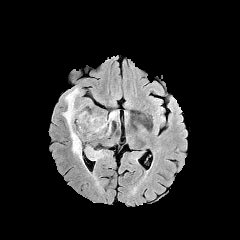
FLAIR MRI.
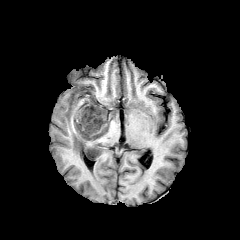
T1-weighted MR.
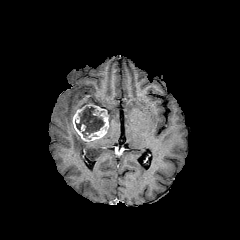
Same slice, post-contrast T1-weighted MR.
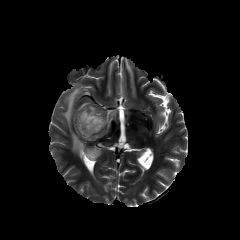
Same slice, T2-weighted MRI.
Head.
Enhancing tumor — [73,104,109,141].
Non-enhancing tumor core — [75,105,104,137].
Edema — [85,146,105,160], [61,86,82,161], [108,110,118,133].